Slice index 23 | CT slice
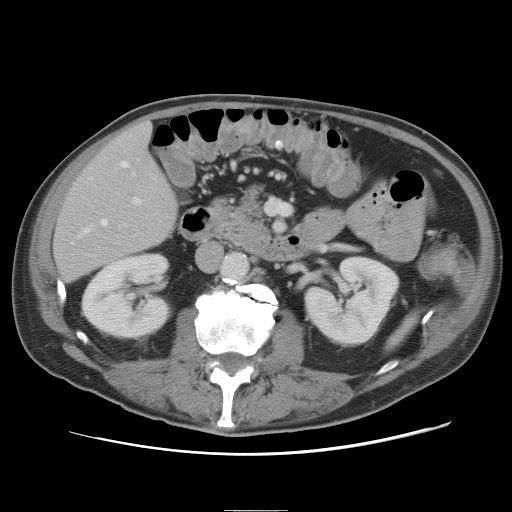
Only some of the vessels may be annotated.
Annotated regions:
• hepatic vessel: [133,172,134,174], [83,228,89,233], [102,220,107,225], [133,198,139,203], [145,123,150,127], [122,162,128,167]